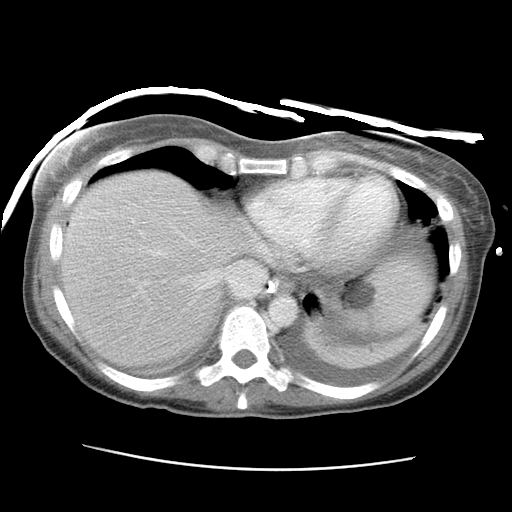
512x512; CT; Liver

{
  "liver_lesion": [
    "349, 282, 374, 308"
  ],
  "liver": [
    "362, 256, 431, 332",
    "60, 172, 250, 365"
  ]
}